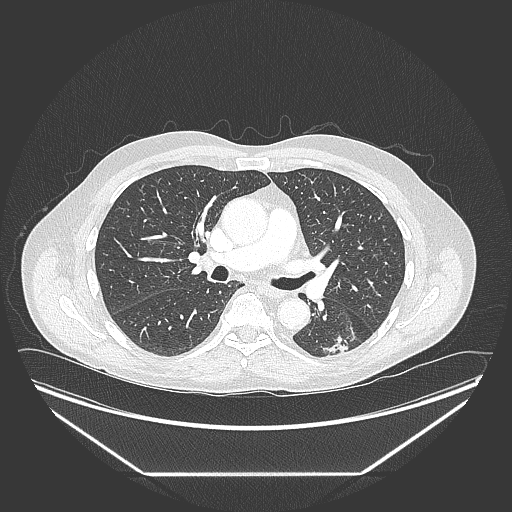
Lung; 512x512 px; CT slice
Lung tumor — region(319, 324, 355, 355).